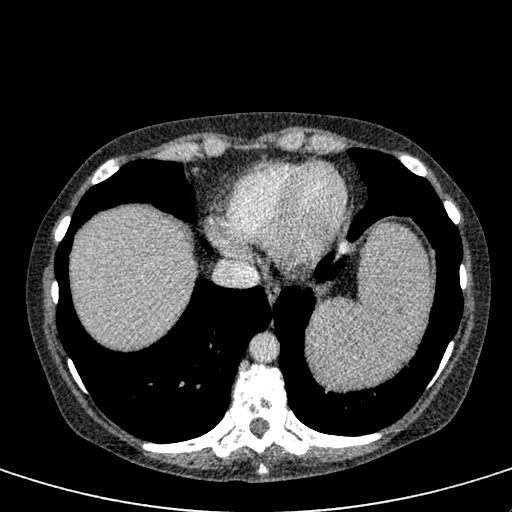 CT; Abdomen

The liver lies within region(71, 209, 193, 347).